FLAIR magnetic resonance.
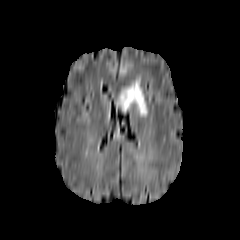
T1-weighted MR image.
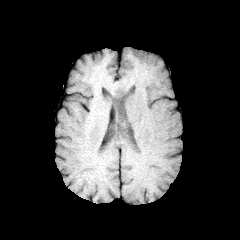
Post-contrast T1-weighted MR.
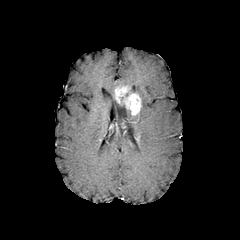
T2-weighted MR image.
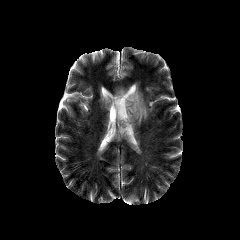
The enhancing tumor is bounded by box(115, 87, 140, 115). The edema is located at box(131, 82, 147, 116).